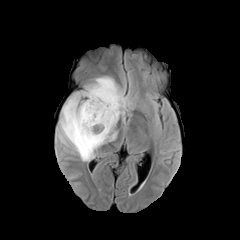
FLAIR MR image.
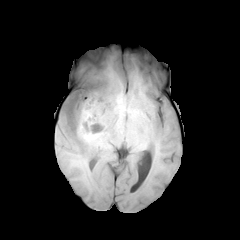
T1-weighted MR.
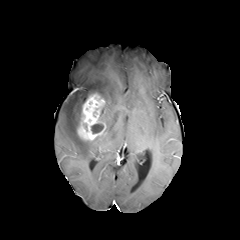
Same slice, post-contrast T1-weighted MR image.
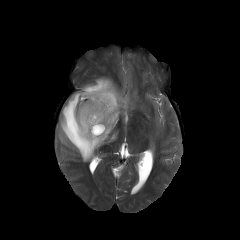
T2-weighted MRI.
240x240; Brain
Enhancing tumor = 78,94,106,140.
Non-enhancing tumor core = 91,123,103,133.
Edema = 55,76,131,161.